Brain
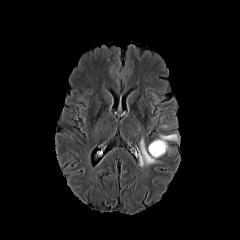
FLAIR MR image.
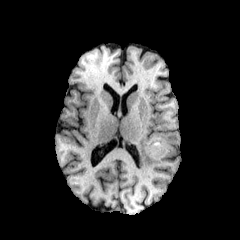
T1-weighted magnetic resonance.
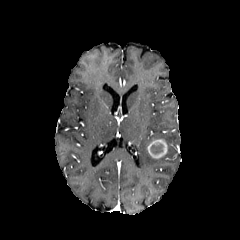
Post-contrast T1-weighted magnetic resonance.
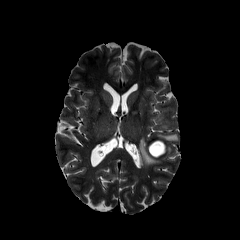
Same slice, T2-weighted MRI.
The enhancing tumor lies within box=[147, 137, 168, 158]. The non-enhancing tumor core is bounded by box=[150, 142, 164, 156]. 2 edema regions appear at box=[159, 133, 178, 140]; box=[138, 136, 161, 166].